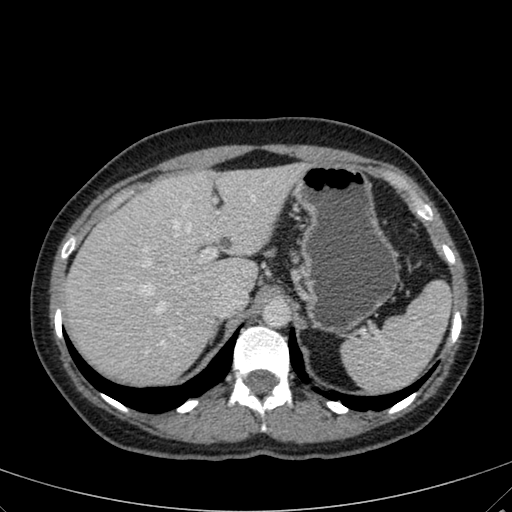
512x512 | CT slice
{"hepatic_lesion": ["219:237:232:248"], "liver": ["64:163:309:383"]}